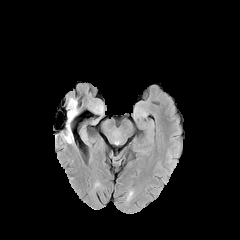
FLAIR MRI.
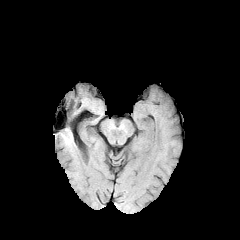
Same slice, T1-weighted MR image.
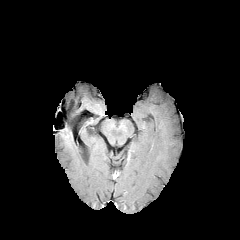
Post-contrast T1-weighted MR.
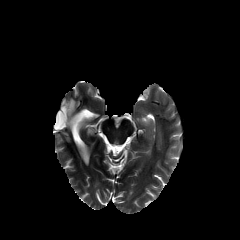
Same slice, T2-weighted MRI.
Brain.
2 edema regions appear at left=66, top=97, right=79, bottom=131; left=61, top=131, right=72, bottom=140.